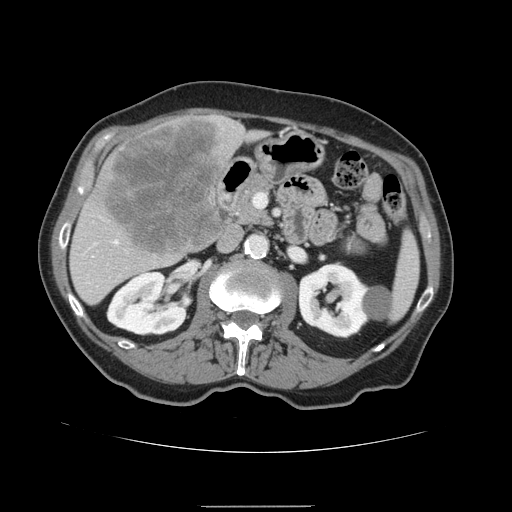

Computed tomography
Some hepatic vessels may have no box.
Liver tumor = <box>104,118,223,259</box>.
Hepatic vessel = <box>115,240,117,243</box>, <box>254,199,254,203</box>.